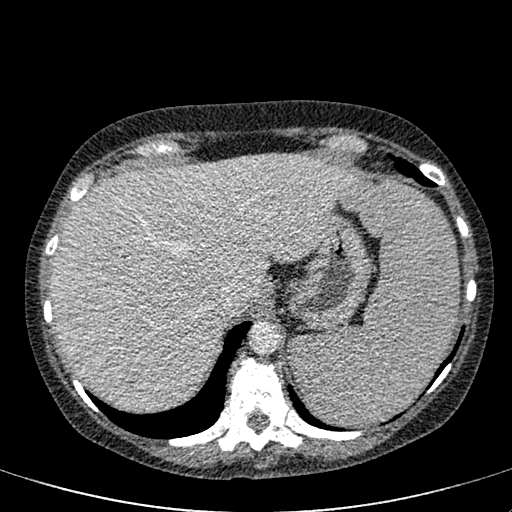 CT scan slice
liver:
  - (x1=53, y1=155, x2=359, y2=410)